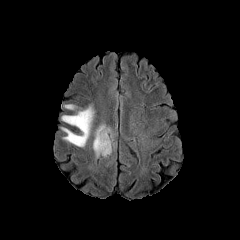
FLAIR MRI.
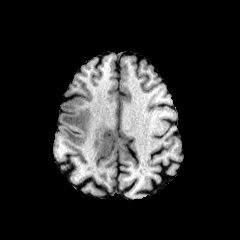
T1-weighted magnetic resonance of the same slice.
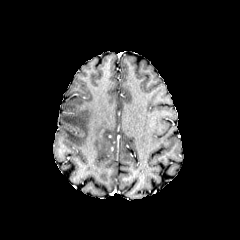
Post-contrast T1-weighted magnetic resonance of the same slice.
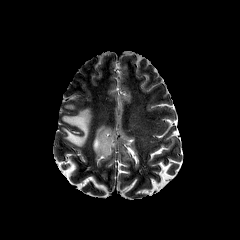
Same slice, T2-weighted MR.
Head
3 edema regions are bounded by x1=93 y1=124 x2=111 y2=158, x1=65 y1=104 x2=77 y2=109, x1=61 y1=106 x2=93 y2=146.